FLAIR MRI.
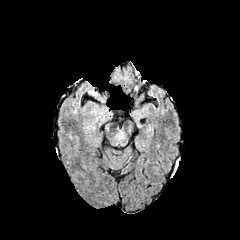
T1-weighted magnetic resonance.
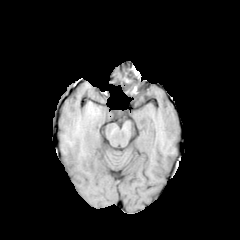
Post-contrast T1-weighted magnetic resonance.
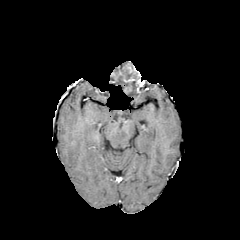
T2-weighted MR image.
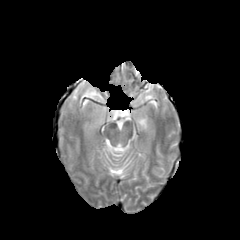
Brain, 240x240 px
* edema: bbox=[90, 88, 103, 101]